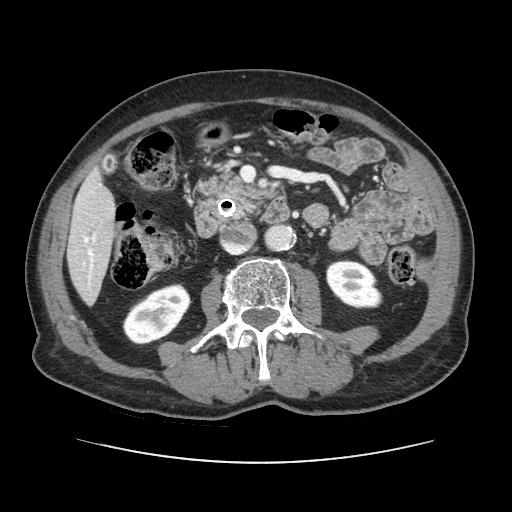

512x512 | CT slice

{"pancreas": ["<box>226,184,270,218</box>"]}